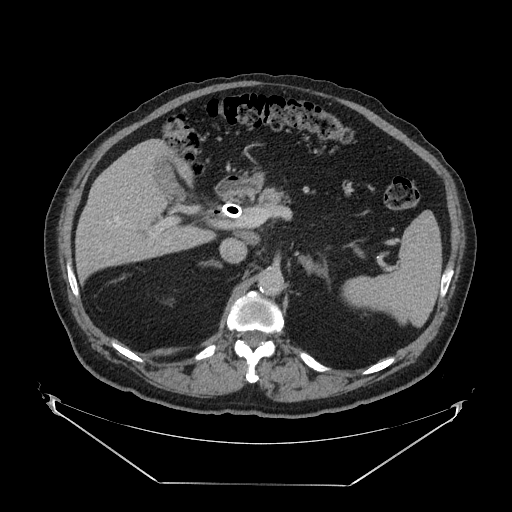
CT scan slice
pancreas:
  - <box>260,188,283,206</box>